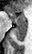 Medial temporal lobe. MR. • anterior hippocampus: 9 12 26 24
• posterior hippocampus: 13 24 27 42